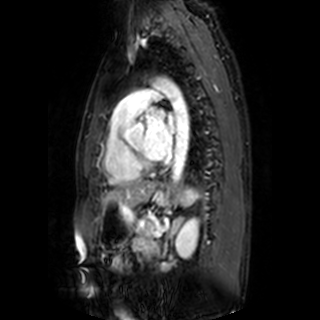
MRI slice, Cardiac
left atrium: [x1=142, y1=108, x2=175, y2=160]